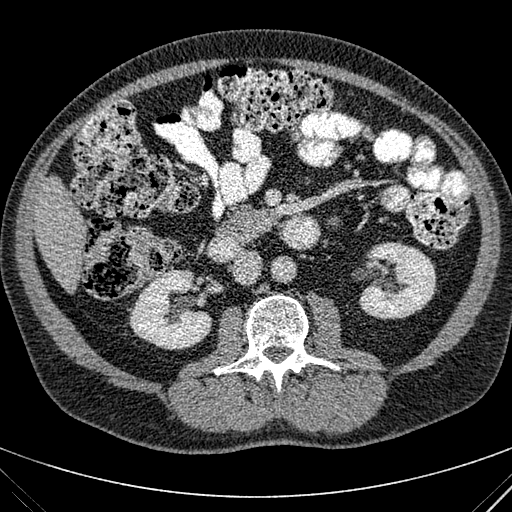
Liver; CT

Liver: bounding box [35, 179, 85, 291].
Kidney: bounding box [360, 242, 435, 318], [197, 293, 205, 305], [130, 269, 210, 349].